Slice 104 of 155. Head.
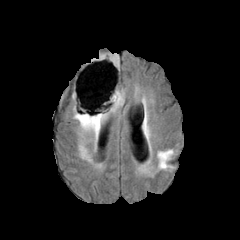
FLAIR MR image.
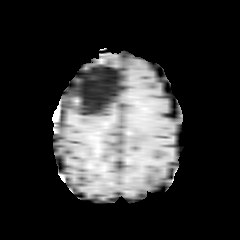
T1-weighted MR image of the same slice.
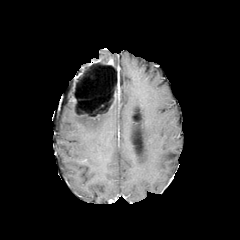
Post-contrast T1-weighted MR of the same slice.
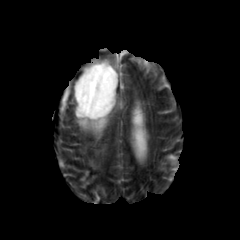
Same slice, T2-weighted MR image.
Enhancing tumor: bounding box box=[114, 86, 120, 102].
Non-enhancing tumor core: bounding box box=[76, 82, 119, 116].
Edema: bounding box box=[134, 90, 147, 107]; box=[78, 144, 87, 157]; box=[158, 150, 173, 169]; box=[73, 84, 125, 145]; box=[142, 116, 150, 138].